FLAIR magnetic resonance.
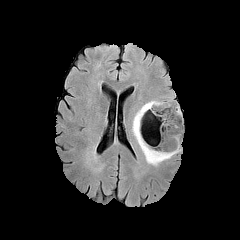
T1-weighted MRI.
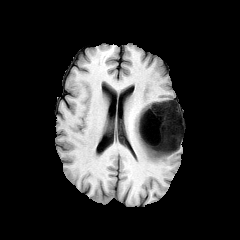
Post-contrast T1-weighted MR.
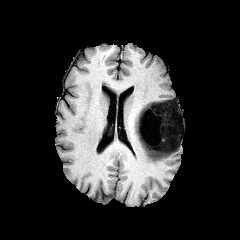
T2-weighted MR image.
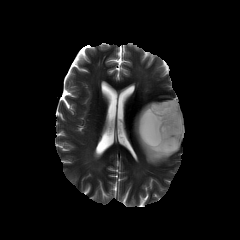
240x240
Non-enhancing tumor core at x1=148, y1=102, x2=179, y2=153.
Edema at x1=132, y1=98, x2=182, y2=165.